FLAIR MR.
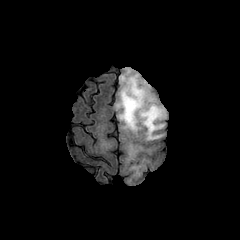
T1-weighted MRI.
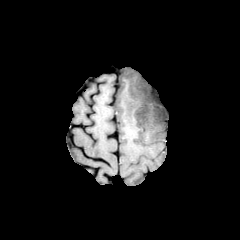
Post-contrast T1-weighted MRI.
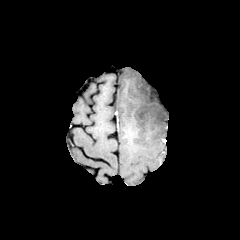
T2-weighted MR image.
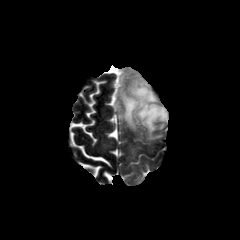
Image size 240x240
edema: (114, 69, 167, 141) | non-enhancing tumor core: (134, 82, 165, 125)